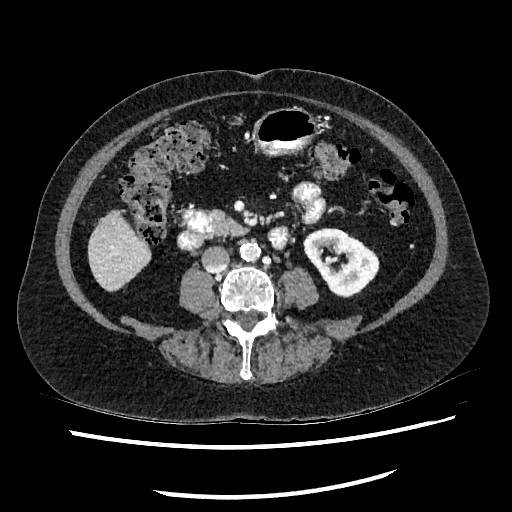

CT scan slice; 512x512 px

{
  "liver": [
    "x1=89 y1=212 x2=149 y2=290"
  ],
  "kidney": [
    "x1=304 y1=224 x2=378 y2=295"
  ]
}